Field of view 439x439 mm, Abdomen, Slice 27/41, Image size 512x512, CT slice 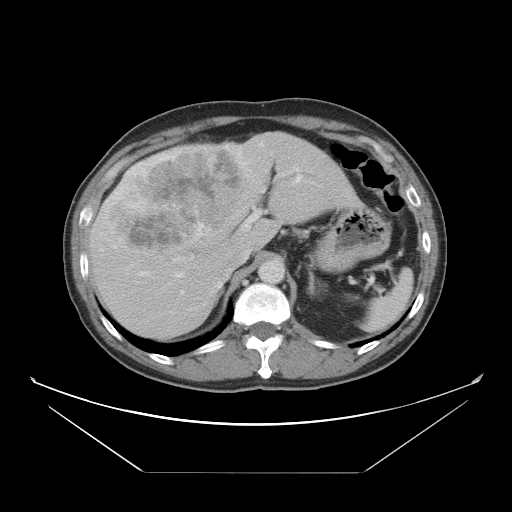

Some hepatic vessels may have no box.
Hepatic vessel at 193,237,195,239; 216,278,220,288; 175,271,184,276; 287,166,302,184; 206,228,209,230; 262,190,263,191; 125,269,128,274; 197,226,203,235; 140,271,149,275; 191,256,193,258; 181,290,183,293; 244,207,260,229.
Liver tumor at 129,149,250,251.